FLAIR magnetic resonance.
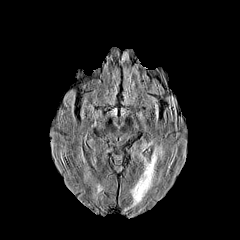
T1-weighted magnetic resonance.
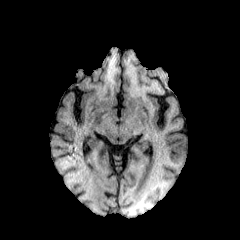
Post-contrast T1-weighted MR image.
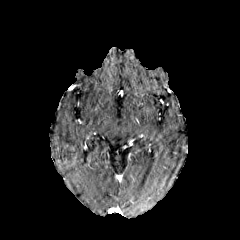
T2-weighted magnetic resonance.
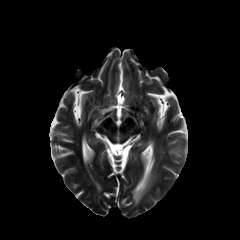
240x240 px
Edema — (left=130, top=154, right=155, bottom=205).